Computed tomography
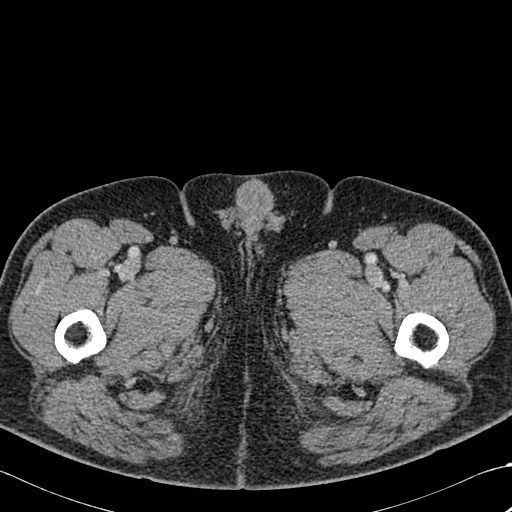 Bone: bounding box 55,309,105,362; 395,312,448,367.